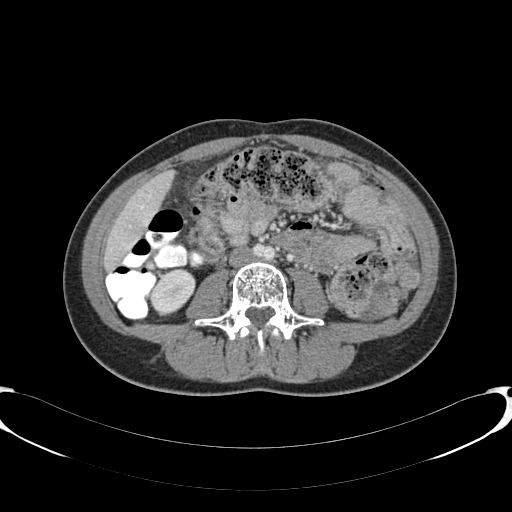
CT; Image size 512x512
The kidney lies within 152, 270, 193, 311. The liver lies within 104, 171, 172, 269.